FLAIR magnetic resonance.
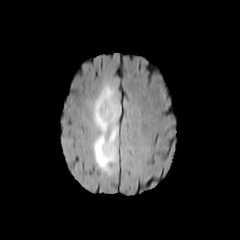
T1-weighted MR image.
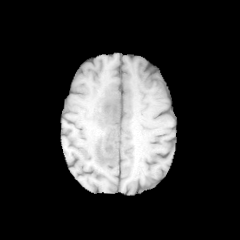
Post-contrast T1-weighted magnetic resonance.
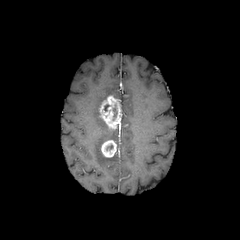
T2-weighted MRI.
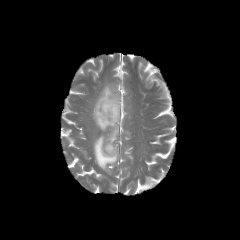
240x240 | Brain
Enhancing tumor = (x1=100, y1=95, x2=122, y2=130), (x1=101, y1=140, x2=116, y2=157).
Edema = (x1=93, y1=83, x2=119, y2=173).
Non-enhancing tumor core = (x1=112, y1=103, x2=117, y2=121), (x1=102, y1=103, x2=111, y2=112).